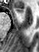

MRI
Anterior hippocampus at <box>14,8,22,13</box>.